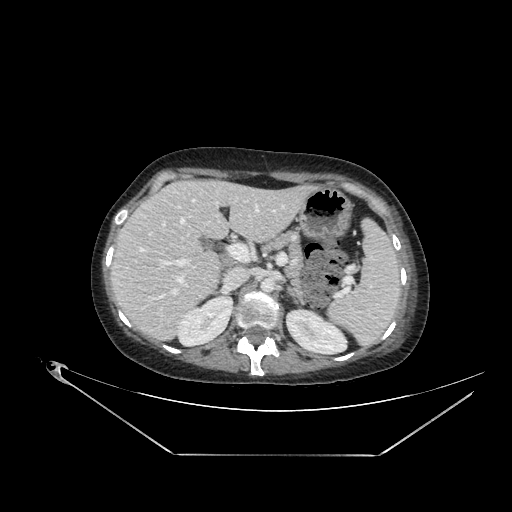 CT. The liver is bounded by box=[111, 182, 313, 342]. 2 kidney regions appear at box=[287, 310, 346, 353]; box=[176, 296, 232, 345].